Abdomen, CT image, Slice 71/178, 512x512 px
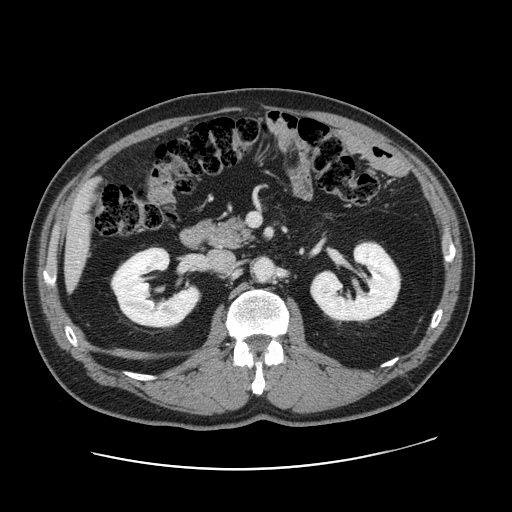

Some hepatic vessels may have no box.
Hepatic vessel: [69, 281, 72, 283], [77, 261, 79, 262], [78, 196, 84, 199], [83, 205, 86, 208].